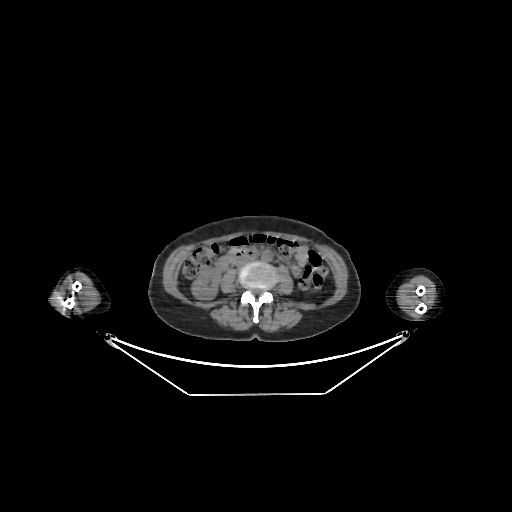

512x512; CT image
The kidney is bounded by (191, 267, 223, 299).